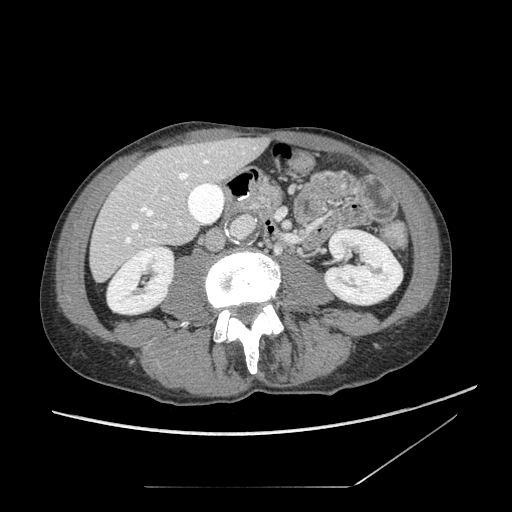

512x512; CT slice

<segmentation>
  <pancreas>(left=252, top=184, right=278, bottom=208)</pancreas>
</segmentation>